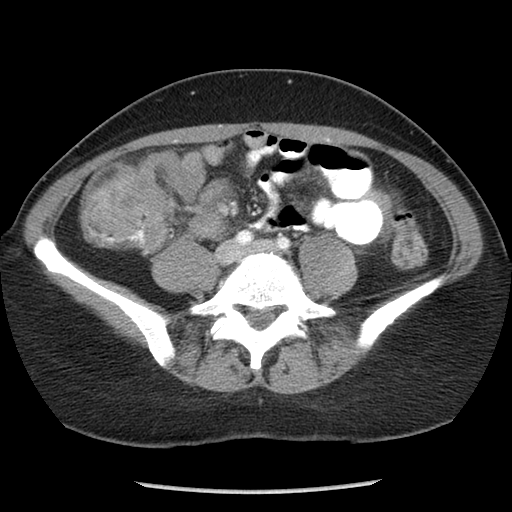

Computed tomography

Colon tumor = region(87, 166, 167, 253).